CT image

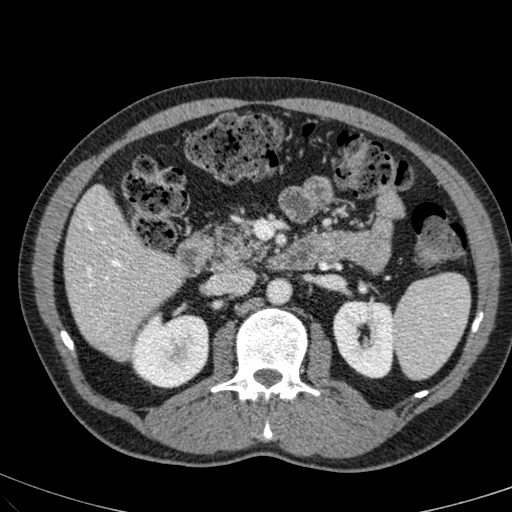 kidney:
  - [334,303,393,376]
  - [134,317,207,386]
liver:
  - [65,186,183,359]